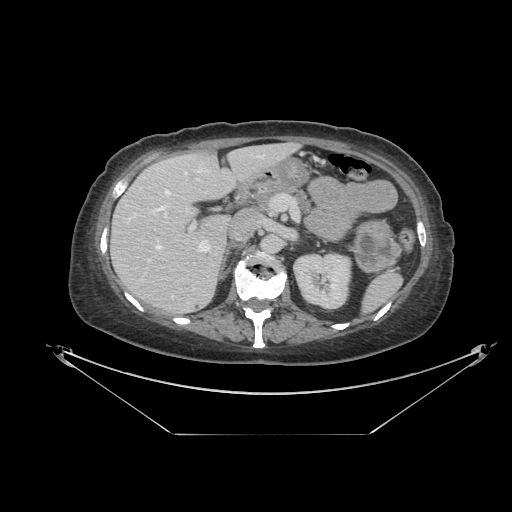

Abdomen | CT scan slice | Image size 512x512
pancreatic_tumor:
  - 355 220 400 272
pancreas:
  - 253 180 308 210